512x512 px. CT slice. Slice index 118. Abdomen.
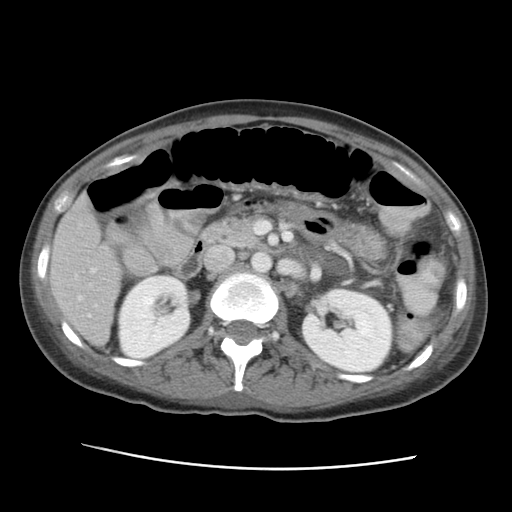
The liver is bounded by (50, 193, 120, 340). 2 kidney regions are located at (302, 289, 391, 372), (120, 276, 189, 357).